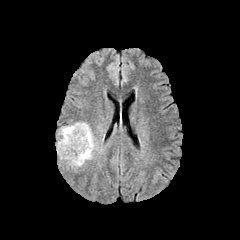
FLAIR MRI.
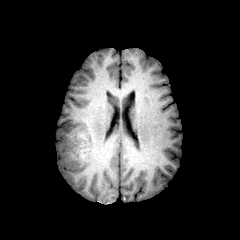
T1-weighted MRI.
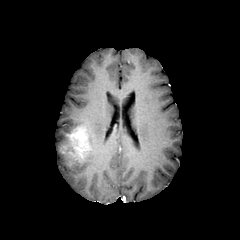
Same slice, post-contrast T1-weighted magnetic resonance.
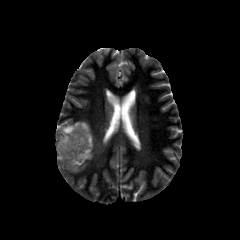
T2-weighted MR.
The edema is located at [57,121,98,168]. The enhancing tumor lies within [61,126,88,160]. 2 non-enhancing tumor core regions appear at [60,130,72,148], [65,123,89,166].